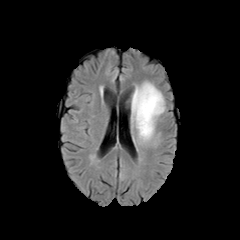
FLAIR magnetic resonance.
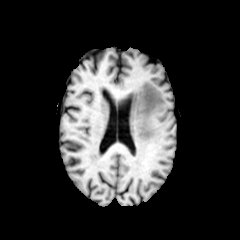
T1-weighted MRI.
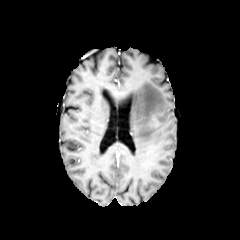
Same slice, post-contrast T1-weighted MR image.
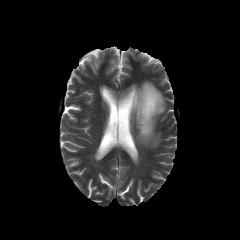
Same slice, T2-weighted magnetic resonance.
Image size 240x240, Brain
Edema = [131,82,164,141].